FLAIR magnetic resonance.
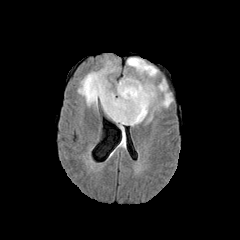
T1-weighted MR image.
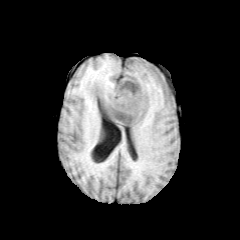
Post-contrast T1-weighted MR image.
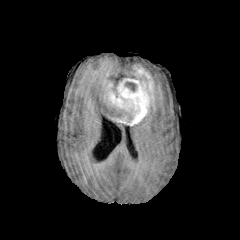
T2-weighted magnetic resonance.
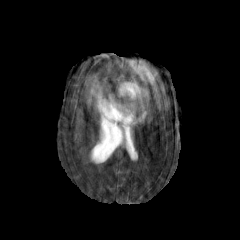
Head
The enhancing tumor is at bbox(103, 65, 154, 126). 3 edema regions are bounded by bbox(123, 57, 172, 110); bbox(119, 123, 125, 147); bbox(77, 60, 115, 111). 2 non-enhancing tumor core regions are bounded by bbox(125, 82, 136, 92); bbox(102, 107, 123, 117).